Image width 382 mm, Abdomen, Computed tomography, Slice 426/722
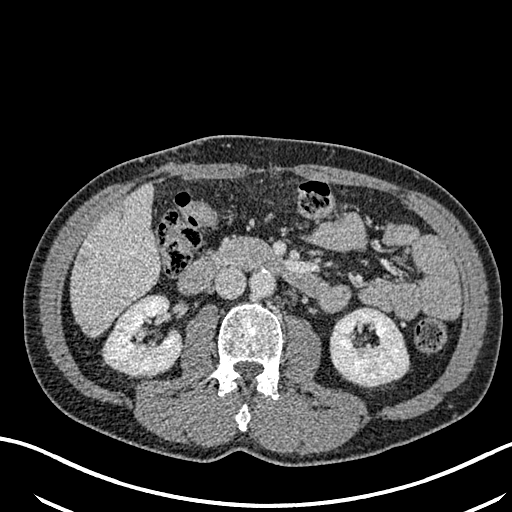

{
  "kidney": [
    "(left=105, top=296, right=180, bottom=374)",
    "(left=331, top=309, right=408, bottom=385)"
  ],
  "liver": [
    "(left=70, top=186, right=157, bottom=335)"
  ],
  "liver_lesion": [
    "(left=116, top=205, right=126, bottom=216)",
    "(left=76, top=254, right=89, bottom=266)",
    "(left=77, top=319, right=95, bottom=334)"
  ]
}